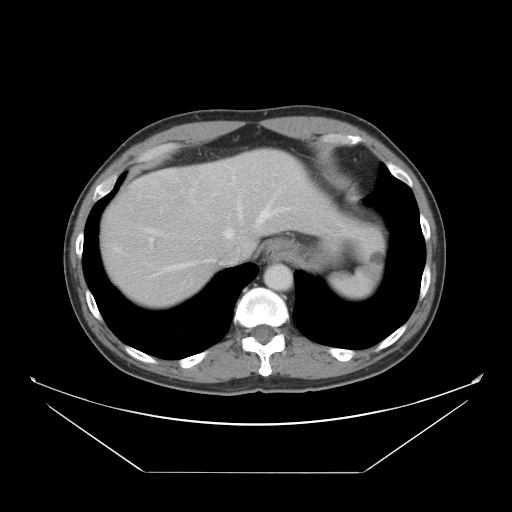
Abdomen. CT scan slice.

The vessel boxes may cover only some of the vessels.
9 hepatic vessel regions are located at [225, 229, 233, 238], [211, 193, 215, 196], [149, 230, 153, 231], [205, 259, 214, 261], [150, 238, 152, 242], [228, 176, 235, 184], [236, 199, 242, 223], [255, 206, 289, 226], [170, 262, 192, 268].